FLAIR MRI.
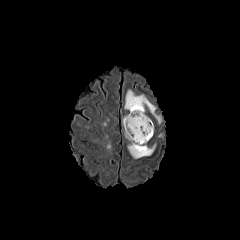
T1-weighted MR image.
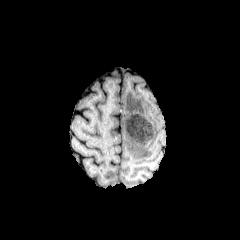
Post-contrast T1-weighted MRI.
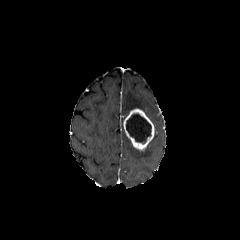
T2-weighted MRI.
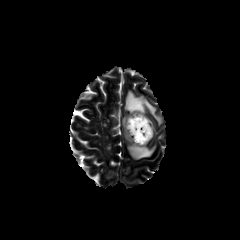
enhancing tumor: [x1=123, y1=108, x2=154, y2=150] | edema: [x1=124, y1=90, x2=161, y2=123], [x1=127, y1=141, x2=156, y2=159] | non-enhancing tumor core: [x1=126, y1=114, x2=151, y2=144]